FLAIR MR image.
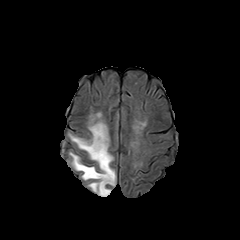
T1-weighted magnetic resonance.
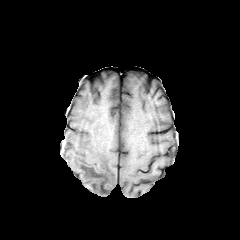
Post-contrast T1-weighted MRI.
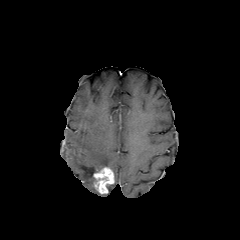
T2-weighted MR image.
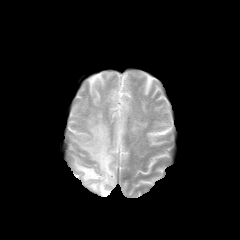
enhancing tumor: [92, 167, 114, 193] | edema: [70, 119, 116, 191]